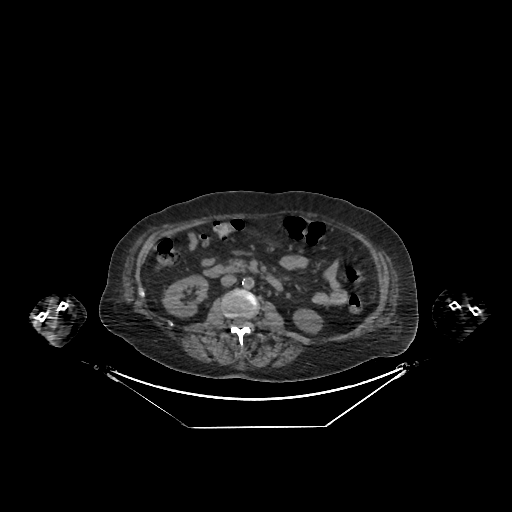

Image size 512x512, Computed tomography

Kidney = region(162, 275, 208, 317); region(293, 309, 322, 333).